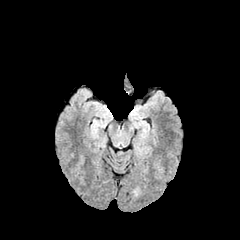
FLAIR MR image.
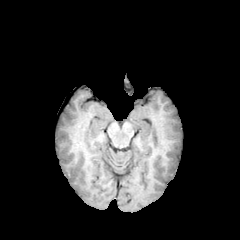
T1-weighted MRI.
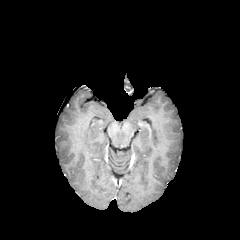
Post-contrast T1-weighted MR.
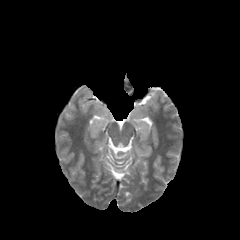
T2-weighted MR image.
Annotated regions:
• edema: x1=131, y1=109, x2=145, y2=126; x1=92, y1=108, x2=110, y2=132; x1=138, y1=126, x2=147, y2=137